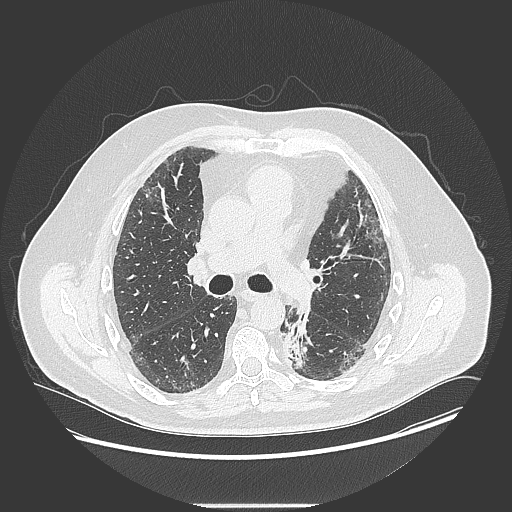 Thorax, 512x512 px, CT
The lung tumor lies within [x1=280, y1=303, x2=313, y2=371].